Slice 532 of 836 | CT image

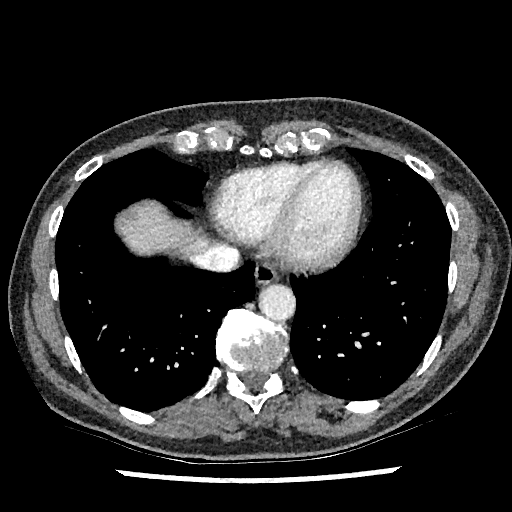
Segmented structures:
• liver: 116, 201, 206, 257